Computed tomography; Image width 330 mm; Image size 512x512
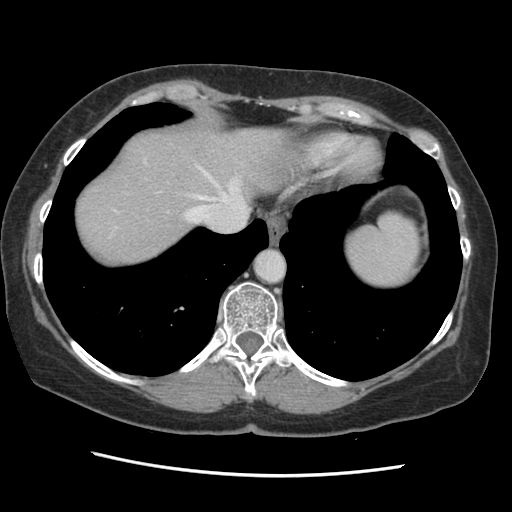

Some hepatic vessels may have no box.
<segmentation>
  <hepatic_vessel>197, 166, 241, 201; 185, 205, 210, 221</hepatic_vessel>
</segmentation>